Liver. CT slice. Slice index 30.
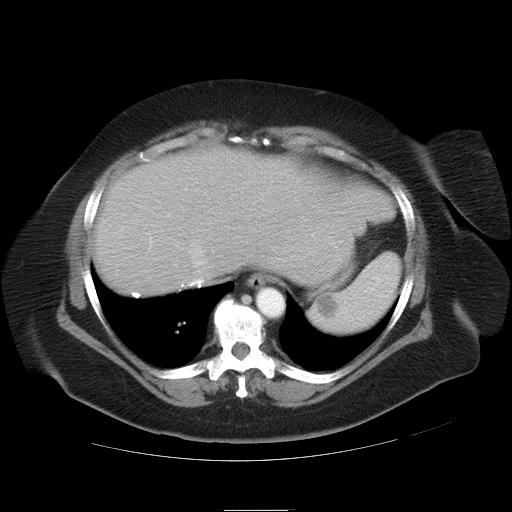

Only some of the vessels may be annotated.
2 hepatic vessel regions appear at 191:244:202:256, 150:240:152:245.